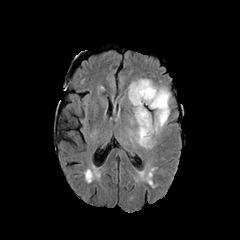
FLAIR MR.
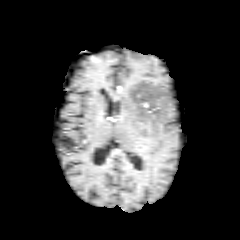
T1-weighted magnetic resonance of the same slice.
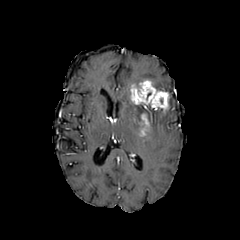
Post-contrast T1-weighted MR.
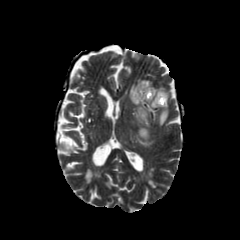
Same slice, T2-weighted magnetic resonance.
Brain
The enhancing tumor is at (131,81,168,109). 2 edema regions are bounded by (131,79,149,88), (127,81,170,148).